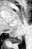
MR

Posterior hippocampus at box(8, 36, 22, 43).